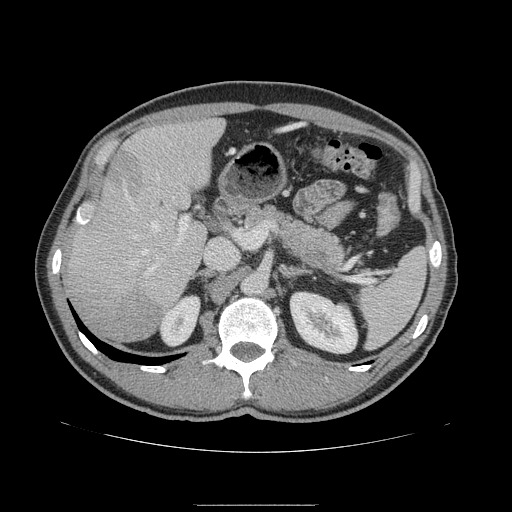

CT, 512x512
Segmented structures:
• pancreatic tumor: <bbox>306, 247, 332, 266</bbox>
• pancreas: <bbox>243, 205, 347, 275</bbox>